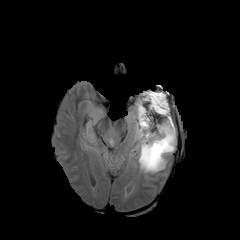
FLAIR magnetic resonance.
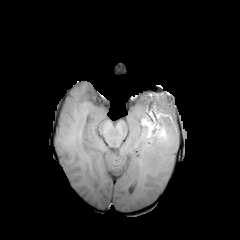
T1-weighted magnetic resonance of the same slice.
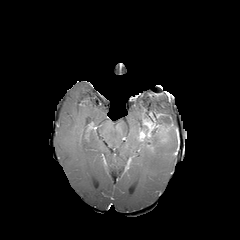
Same slice, post-contrast T1-weighted MRI.
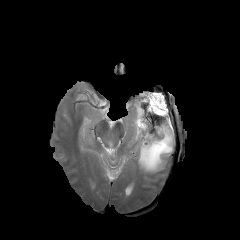
T2-weighted MR.
240x240 px | Head
enhancing tumor: box(138, 130, 150, 139) | edema: box(103, 150, 111, 161); box(123, 91, 176, 175); box(92, 114, 100, 123); box(86, 128, 92, 143) | non-enhancing tumor core: box(143, 108, 168, 139)